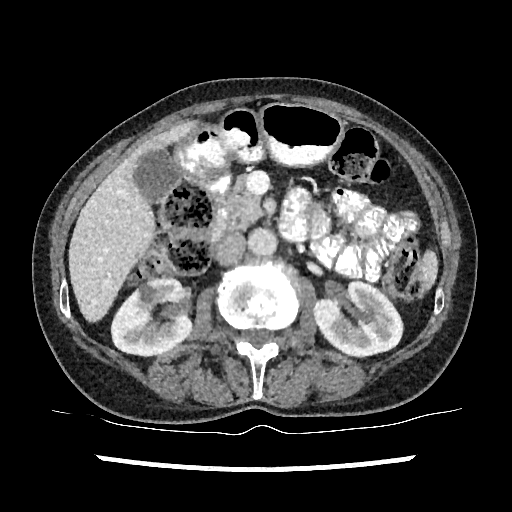
512x512 px. Liver. CT.

• kidney: box=[112, 277, 192, 355]; box=[315, 282, 403, 355]
• liver: box=[70, 121, 194, 321]